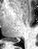
MR image. Medial temporal lobe. * posterior hippocampus: (left=11, top=39, right=19, bottom=42)